Slice 169 of 410; CT slice

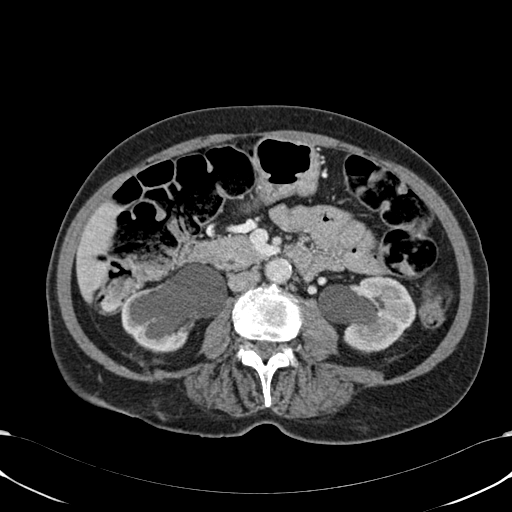
Liver — (76,203,117,300).
Kidney — (344,277,415,351), (119,289,227,351).